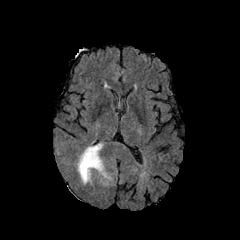
FLAIR MR.
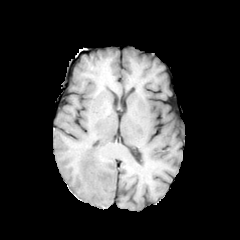
T1-weighted MRI.
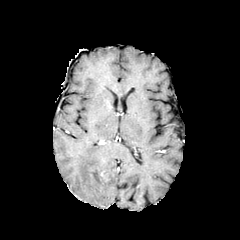
Same slice, post-contrast T1-weighted magnetic resonance.
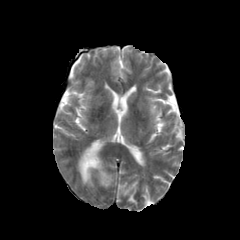
Same slice, T2-weighted MR image.
Brain.
Edema: 77 144 103 184.